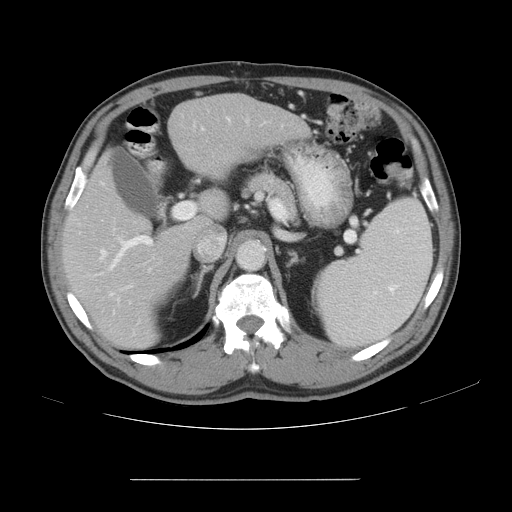

CT, 512x512
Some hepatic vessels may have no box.
The most prominent 15 hepatic vessel regions (of 16) appear at 109,235,149,270; 113,310,114,313; 152,256,153,258; 227,117,230,120; 148,268,150,271; 109,292,113,295; 117,298,119,303; 101,182,103,184; 198,241,206,247; 97,273,102,275; 202,127,204,129; 120,285,131,290; 100,250,106,259; 113,228,114,233; 246,119,248,123.